Slice 146 of 917. Computed tomography. Image size 512x512. Field of view 429 mm wide, 0.70 mm slice spacing. 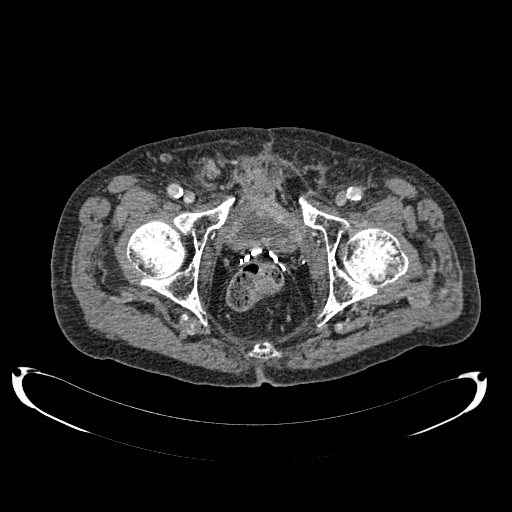

Annotated regions:
• urinary bladder: 238 212 288 240